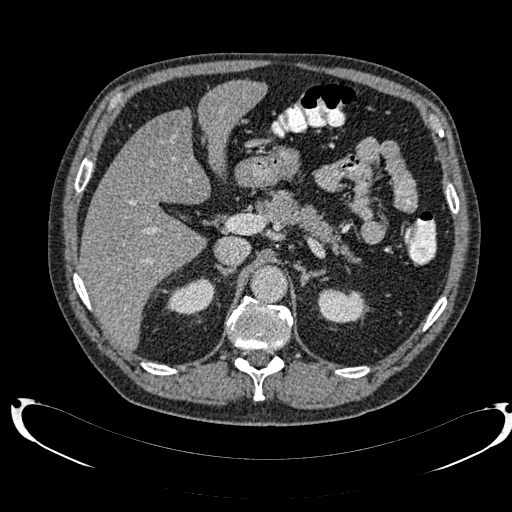 Image size 512x512, Liver, Computed tomography

Kidney at 167:279:214:314, 317:289:367:322.
Liver at 199:81:265:171, 80:110:209:348.
Hepatic lesion at 146:112:186:156.